Abdomen, Slice 232/260, 512x512, Computed tomography
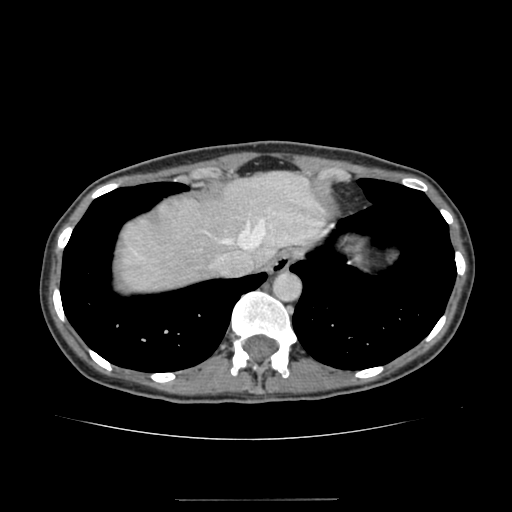

The liver is at (116,172,326,293).